CT slice 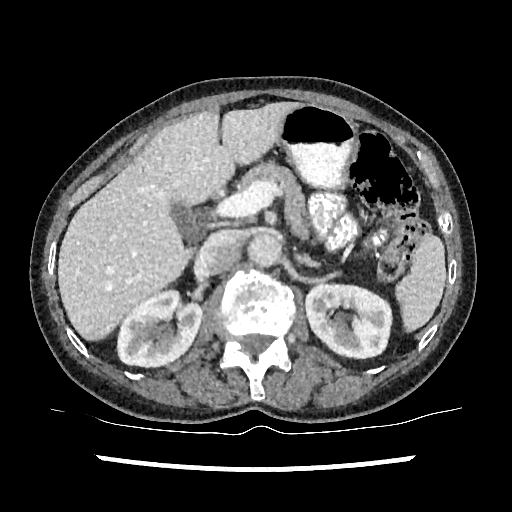

The liver is at <bbox>60, 103, 302, 340</bbox>. 2 kidney regions are bounded by <bbox>118, 292, 201, 369</bbox>, <bbox>306, 285, 390, 357</bbox>.